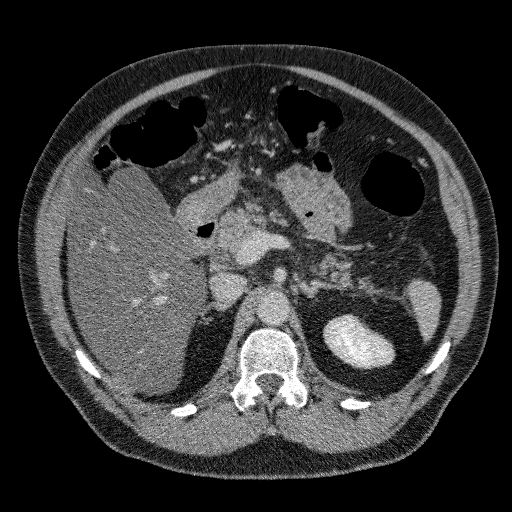 Computed tomography. Liver. 512x512 px.
The kidney appears at bbox=[325, 316, 392, 366]. The liver is bounded by bbox=[67, 171, 206, 392].